Computed tomography | Field of view 328x328 mm | Liver
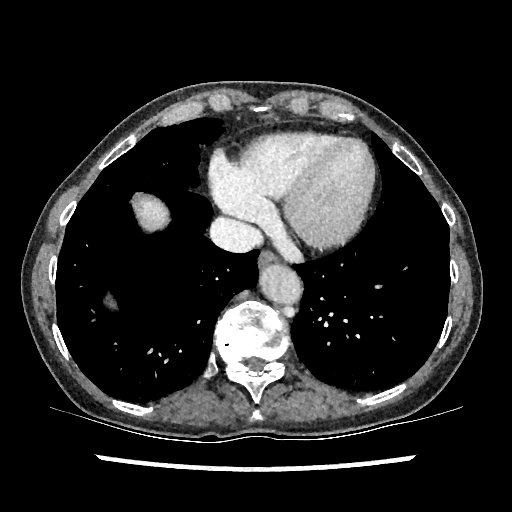 Liver — rect(138, 197, 165, 228).